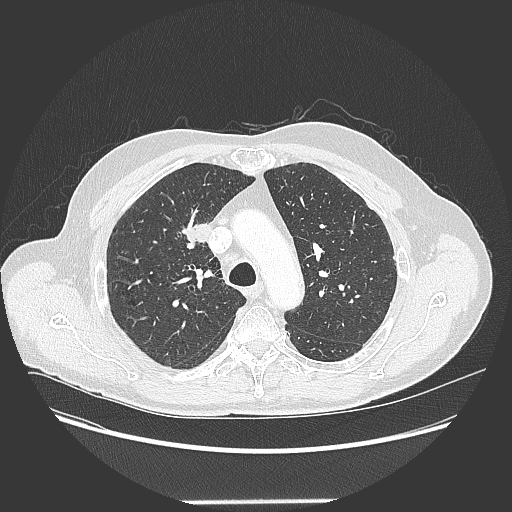

CT; Image size 512x512
The lung tumor lies within left=184, top=223, right=209, bottom=242.